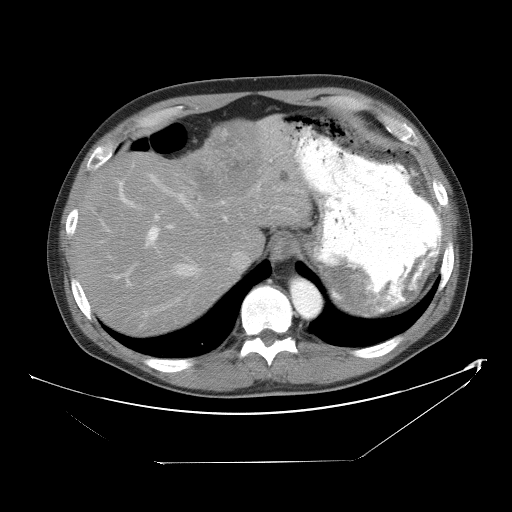 Liver; CT
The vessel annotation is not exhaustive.
Findings:
- hepatic vessel: [154,214,157,217], [176,264,201,275], [129,201,133,206], [221,201,224,203], [113,268,131,285], [277,189,280,191], [118,180,123,183], [195,213,197,215], [234,252,240,254], [259,204,261,206], [119,195,120,199], [144,312,147,315], [148,174,190,208], [145,227,153,248], [280,207,295,213]
- liver tumor: [281,171,289,183], [194,129,261,196]